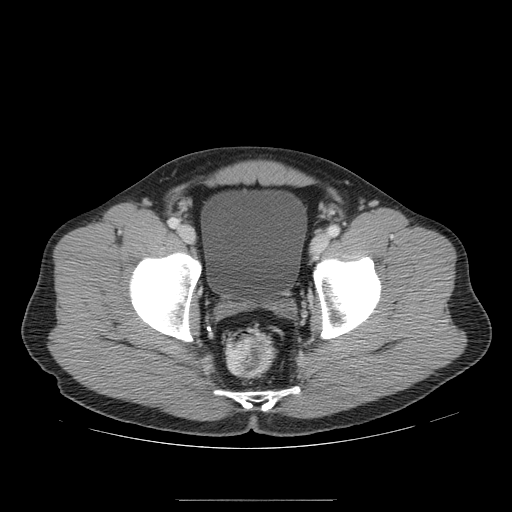 CT slice
Colon tumor: bbox(227, 338, 252, 373).